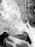

MRI
Posterior hippocampus: bounding box 16,32,27,39.